Abdomen, CT slice, Image size 512x512
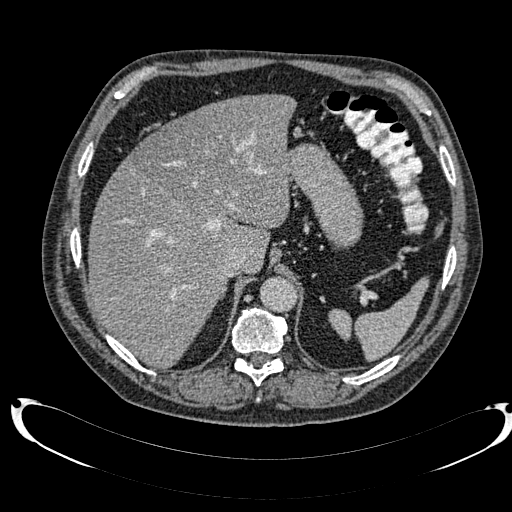

liver: <bbox>88, 94, 295, 367</bbox>, <bbox>144, 123, 171, 140</bbox> | focal liver lesion: <bbox>133, 99, 248, 206</bbox>